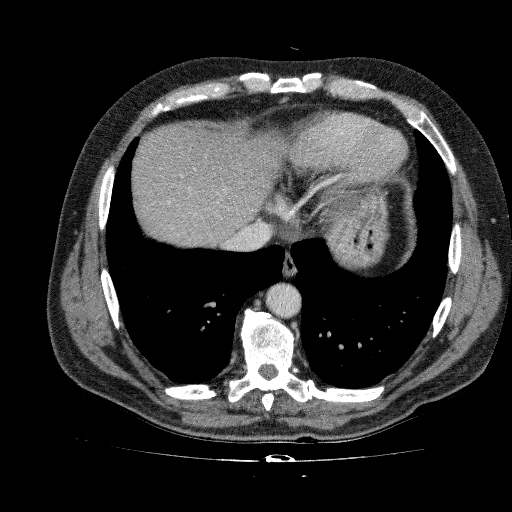
Liver. CT image.

liver:
  - (131, 123, 318, 248)
  - (324, 215, 347, 245)